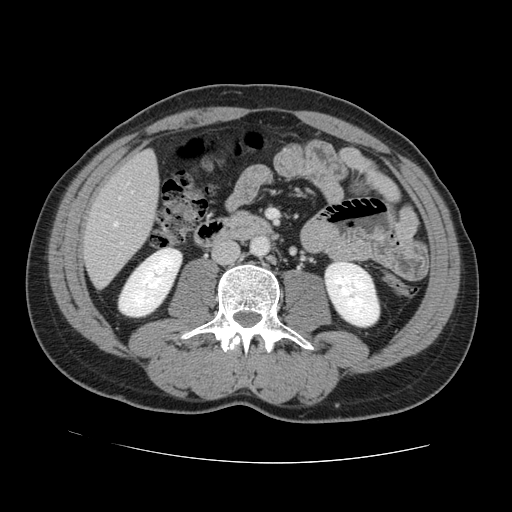

CT image; Abdomen
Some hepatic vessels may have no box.
Hepatic vessel — box(131, 191, 132, 192); box(123, 185, 125, 186); box(119, 196, 120, 198); box(148, 191, 149, 192); box(126, 183, 128, 184); box(120, 242, 122, 243); box(114, 222, 117, 226).